FLAIR magnetic resonance.
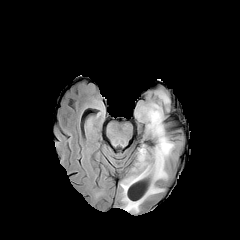
T1-weighted MR.
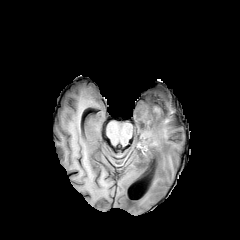
Post-contrast T1-weighted MR.
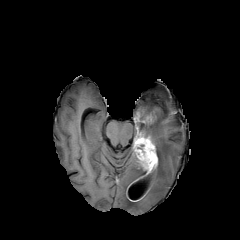
T2-weighted MRI.
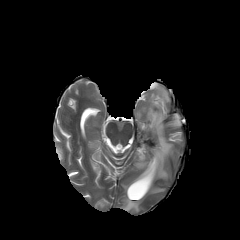
Brain.
The enhancing tumor is at {"x1": 136, "y1": 146, "x2": 157, "y2": 174}. The non-enhancing tumor core is at {"x1": 136, "y1": 137, "x2": 153, "y2": 149}. The edema lies within {"x1": 120, "y1": 90, "x2": 175, "y2": 211}.